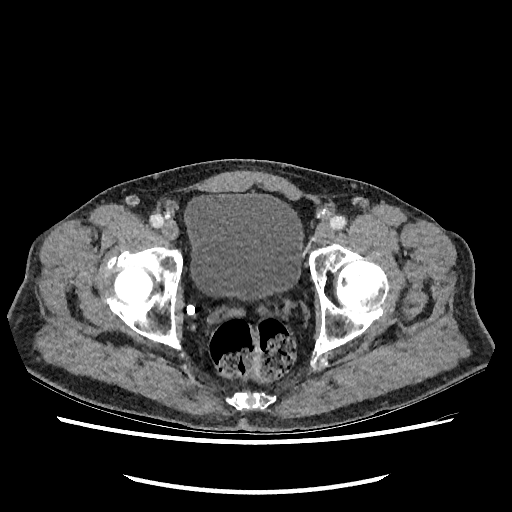 CT slice, Lower abdomen, 512x512
Urinary bladder — x1=184, y1=192, x2=303, y2=299.